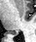

MR, Hippocampus

{
  "posterior_hippocampus": [
    "(x1=11, y1=32, x2=17, y2=35)"
  ]
}